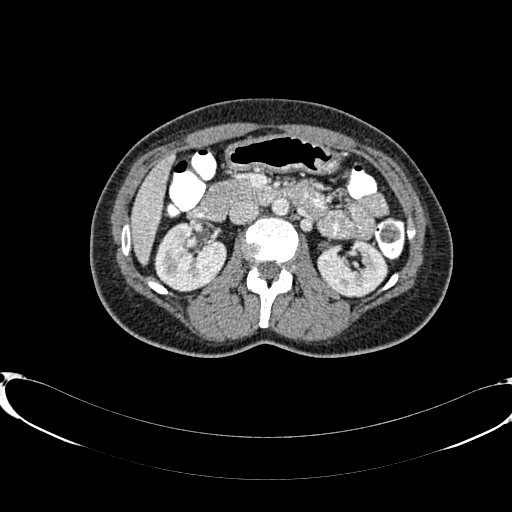

Computed tomography
The liver is at x1=130 y1=154 x2=173 y2=264. 2 kidney regions are located at x1=319 y1=243 x2=385 y2=295, x1=156 y1=225 x2=224 y2=290.